Slice index 124; Abdomen; Computed tomography 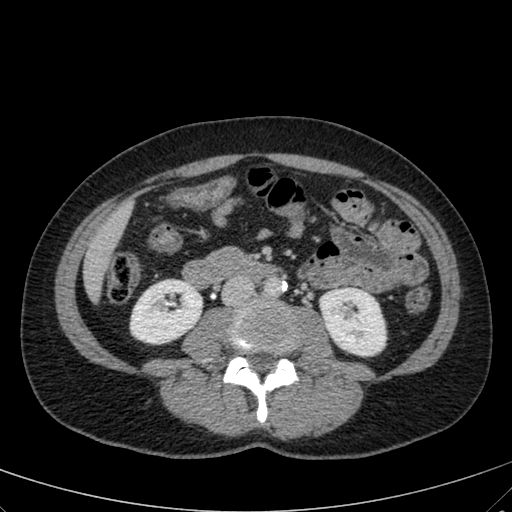
<segmentation>
  <liver>box(83, 206, 129, 301)</liver>
  <kidney>box(131, 280, 201, 343); box(320, 288, 385, 355)</kidney>
</segmentation>